Slice 58/155. Image size 240x240. Brain.
FLAIR MRI.
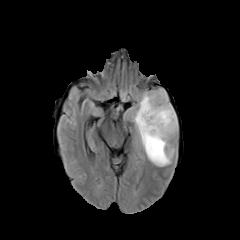
T1-weighted magnetic resonance.
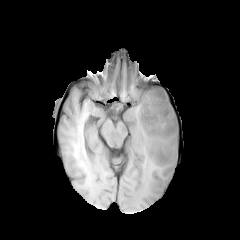
Post-contrast T1-weighted MR.
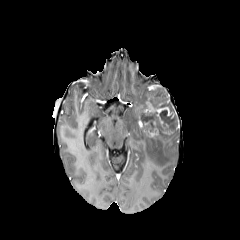
T2-weighted MR image.
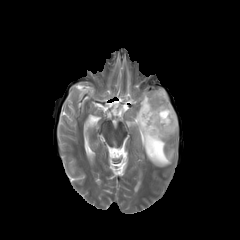
{
  "non-enhancing_tumor_core": [
    "137 87 177 138"
  ],
  "enhancing_tumor": [
    "145 102 171 115"
  ],
  "edema": [
    "129 90 178 167"
  ]
}